FLAIR MR.
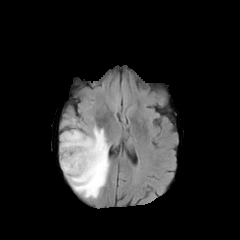
T1-weighted MR.
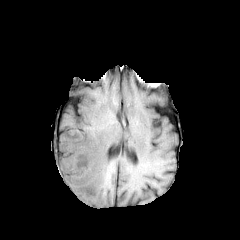
Post-contrast T1-weighted MRI.
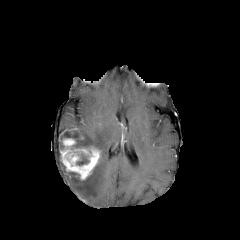
T2-weighted MR image.
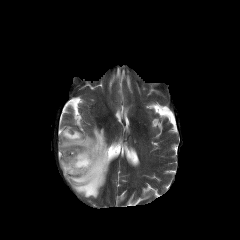
Brain
Edema: bounding box {"x1": 60, "y1": 126, "x2": 109, "y2": 198}.
Enhancing tumor: bounding box {"x1": 59, "y1": 137, "x2": 101, "y2": 180}.